FLAIR MRI.
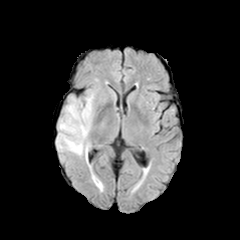
T1-weighted magnetic resonance.
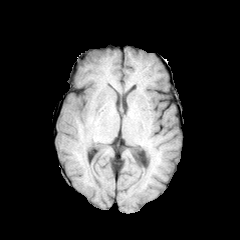
Post-contrast T1-weighted MRI.
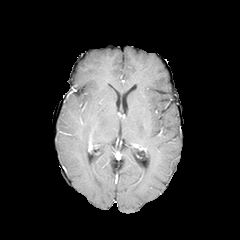
T2-weighted magnetic resonance.
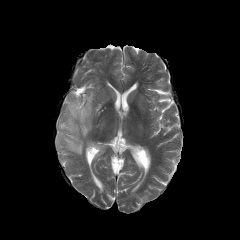
Head.
<segmentation>
  <edema>region(56, 90, 96, 161)</edema>
</segmentation>